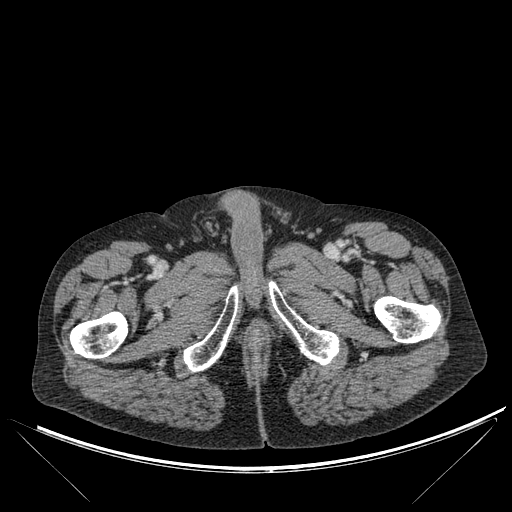 CT slice
{"bone": ["box(70, 311, 127, 358)", "box(374, 296, 440, 342)", "box(183, 286, 238, 371)", "box(269, 281, 338, 365)"]}